Slice index 433, CT
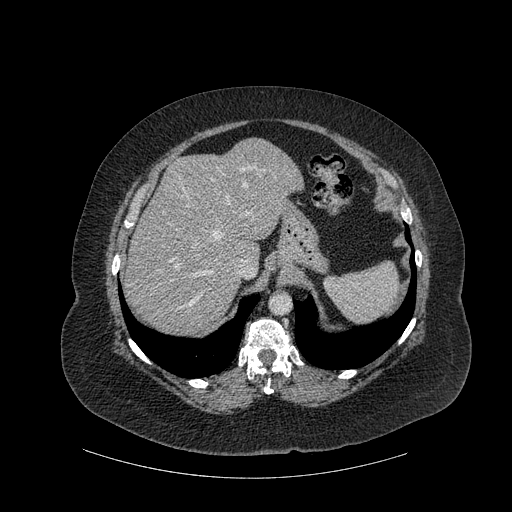
Bone at x1=415 y1=250 x2=421 y2=266, x1=399 y1=318 x2=415 y2=343, x1=112 y1=255 x2=119 y2=274, x1=338 y1=370 x2=355 y2=378, x1=264 y1=378 x2=273 y2=393, x1=129 y1=339 x2=149 y2=363, x1=239 y1=319 x2=303 y2=378, x1=401 y1=208 x2=411 y2=222, x1=189 y1=379 x2=207 y2=387.
Liver at x1=125 y1=138 x2=303 y2=335.
Lung at x1=294 y1=253 x2=416 y2=369, x1=405 y1=228 x2=411 y2=244, x1=119 y1=289 x2=259 y2=377.